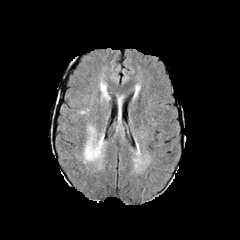
FLAIR MR image.
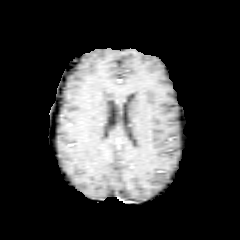
Same slice, T1-weighted MRI.
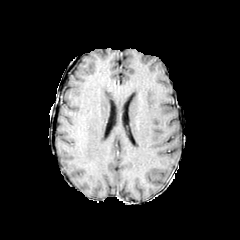
Post-contrast T1-weighted MRI.
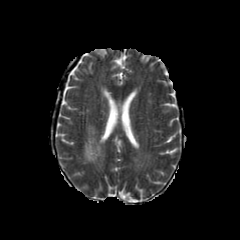
Same slice, T2-weighted magnetic resonance.
edema:
  - 84,135,103,160